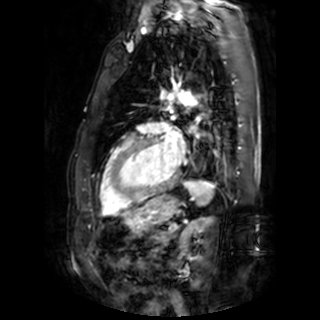 MR image | 320x320
Segmented structures:
• left atrium: region(158, 122, 185, 164)